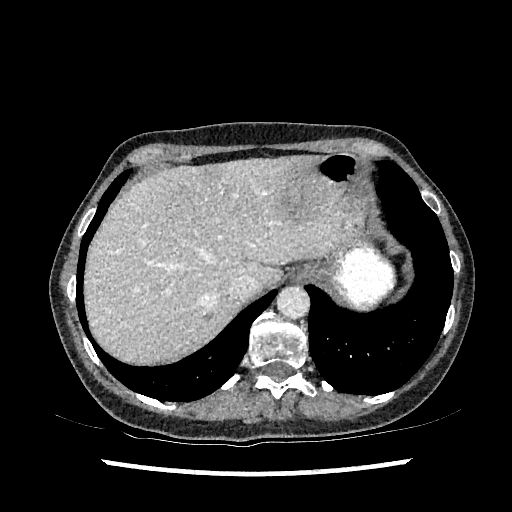
CT slice, 512x512 px, Abdomen
3 hepatic lesion regions appear at [278, 157, 324, 222], [202, 165, 219, 181], [204, 313, 213, 320]. The liver is bounded by [85, 157, 355, 361].